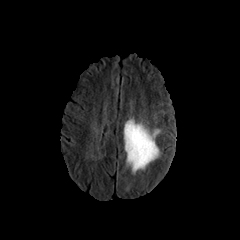
FLAIR magnetic resonance.
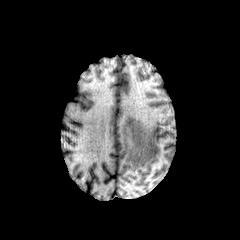
T1-weighted MR of the same slice.
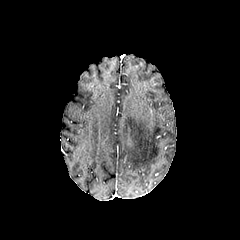
Post-contrast T1-weighted magnetic resonance.
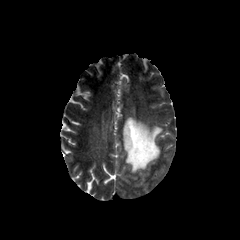
T2-weighted MR.
Brain
Edema: bounding box [x1=123, y1=118, x2=161, y2=175].